Slice 69 of 155; Image size 240x240
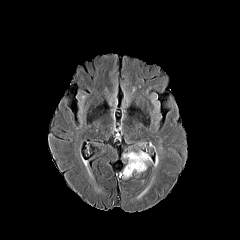
FLAIR magnetic resonance.
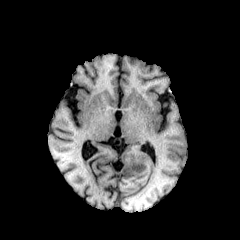
T1-weighted MRI.
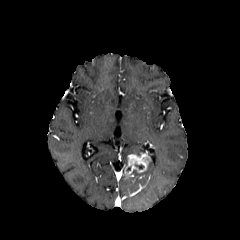
Post-contrast T1-weighted MR image.
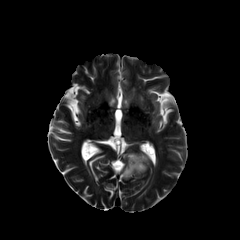
T2-weighted MR image.
The enhancing tumor lies within 120 151 151 179.